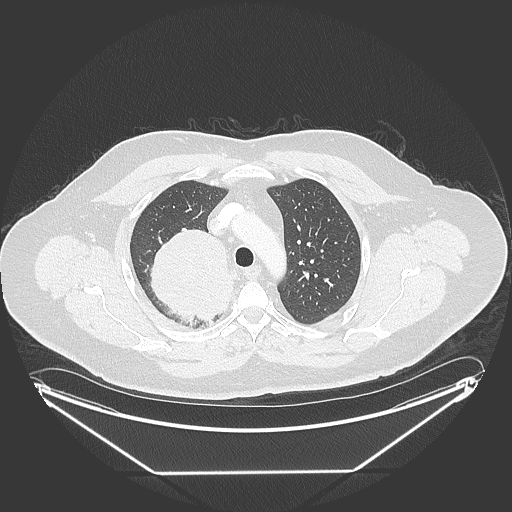 CT; Chest

The lung tumor is located at l=148, t=227, r=231, b=328.